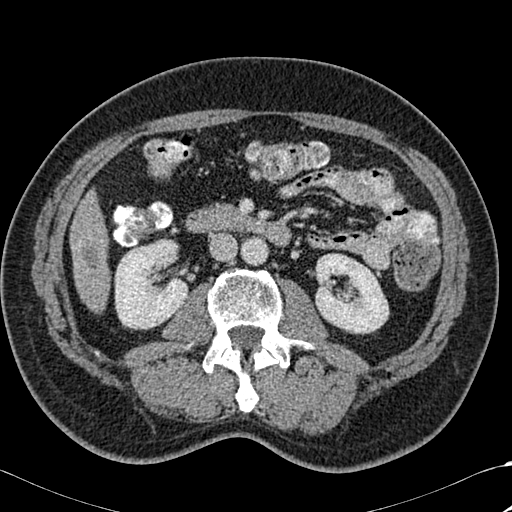
CT image
Kidney — <bbox>316, 254, 388, 332</bbox>, <bbox>115, 240, 186, 328</bbox>.
Bone — <bbox>203, 269, 311, 411</bbox>.
Liver — <bbox>70, 205, 109, 311</bbox>.
Liver lesion — <bbox>81, 245, 98, 268</bbox>.